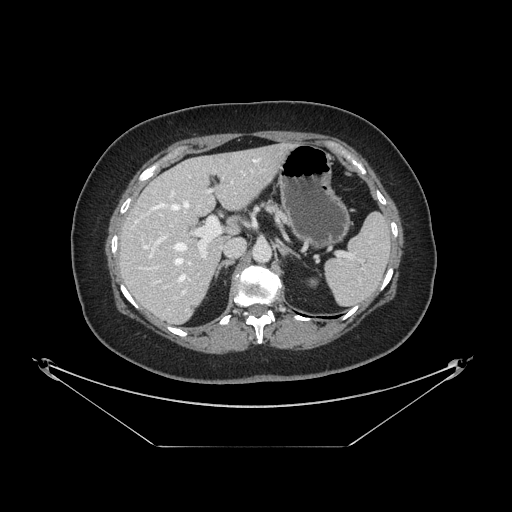
Computed tomography, 512x512 px

Pancreas at 263, 203, 287, 221.